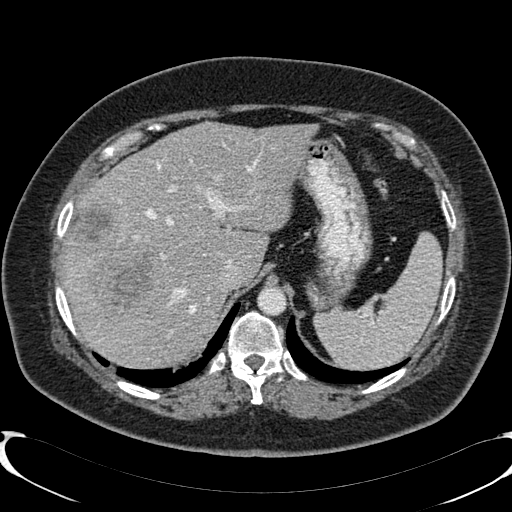
CT scan slice, Liver, 512x512 px
liver:
  - left=64, top=123, right=319, bottom=367
liver_lesion:
  - left=71, top=203, right=115, bottom=253
  - left=83, top=245, right=158, bottom=316